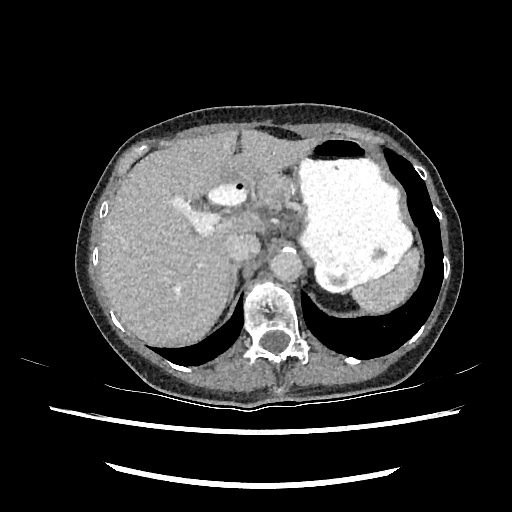
CT scan slice; Image size 512x512

The liver is bounded by rect(101, 129, 316, 344).